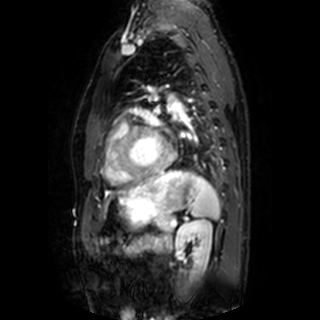
Heart. MRI. 320x320 px.

Annotated regions:
- left atrium: (x1=152, y1=134, x2=162, y2=150)